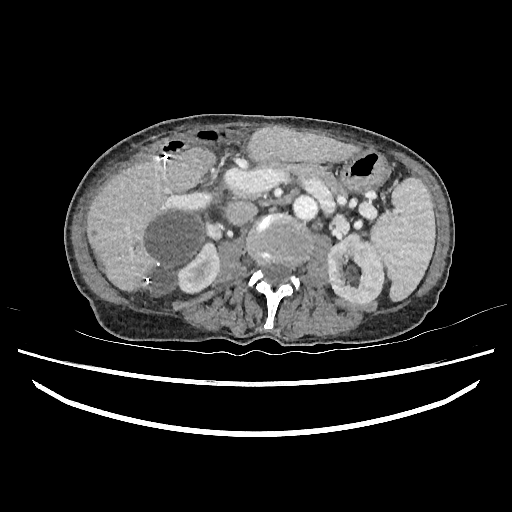
512x512 px | CT scan slice

{"liver": ["bbox=[247, 127, 356, 163]", "bbox=[88, 147, 214, 291]"], "hepatic_lesion": ["bbox=[144, 210, 204, 296]"], "kidney": ["bbox=[207, 224, 220, 238]", "bbox=[178, 243, 219, 292]", "bbox=[327, 234, 383, 304]"]}